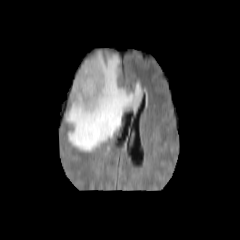
FLAIR MR image.
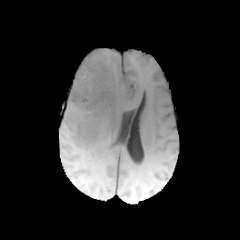
T1-weighted magnetic resonance.
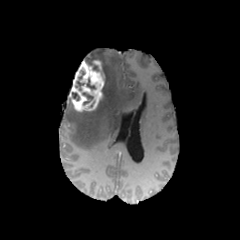
Post-contrast T1-weighted MRI of the same slice.
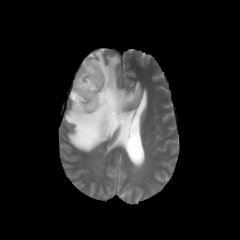
T2-weighted magnetic resonance of the same slice.
Head; 240x240
non-enhancing tumor core: bbox(100, 78, 106, 101); bbox(82, 92, 93, 104) | edema: bbox(65, 50, 142, 151) | enhancing tumor: bbox(68, 59, 105, 111)